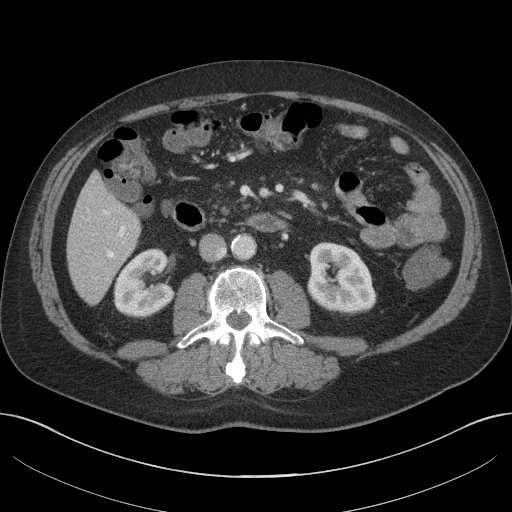 CT scan slice
2 kidney regions appear at (left=309, top=243, right=373, bottom=311), (left=115, top=250, right=172, bottom=315). The liver lies within (left=68, top=174, right=139, bottom=302).